CT image | 512x512 | Field of view 377x377 mm

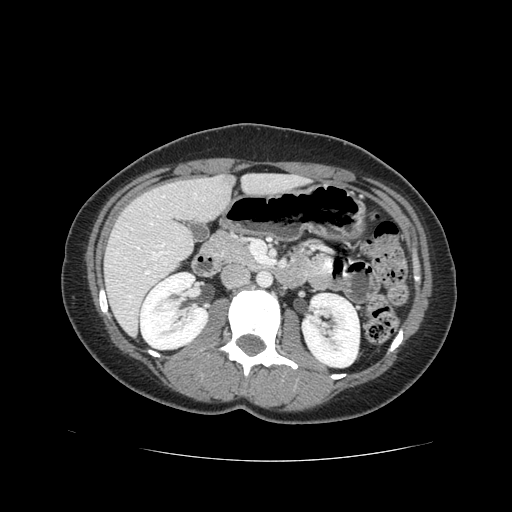
Pancreas at {"x1": 204, "y1": 232, "x2": 255, "y2": 266}.